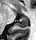

36x40 px, MRI, Medial temporal lobe

The posterior hippocampus lies within (15,19,28,27). The anterior hippocampus lies within (20,16,28,18).